Abdomen, CT slice
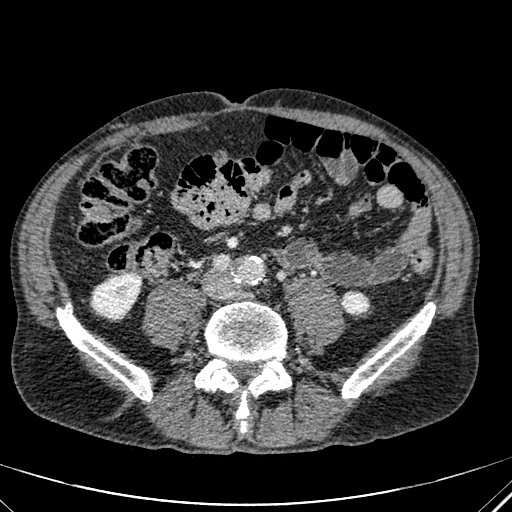 2 kidney regions are bounded by l=343, t=292, r=368, b=313; l=92, t=274, r=140, b=318.